CT

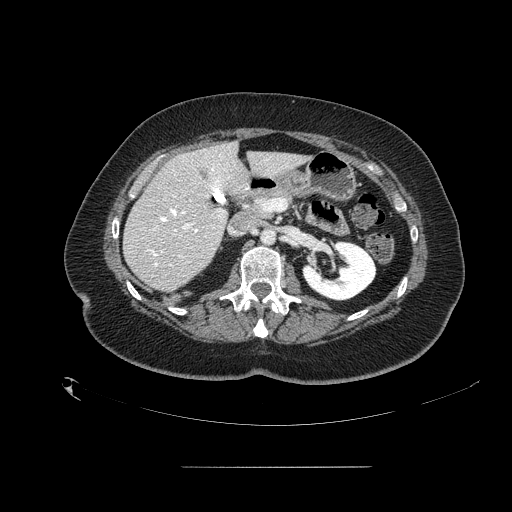 Findings:
* pancreas: box(238, 187, 285, 219)